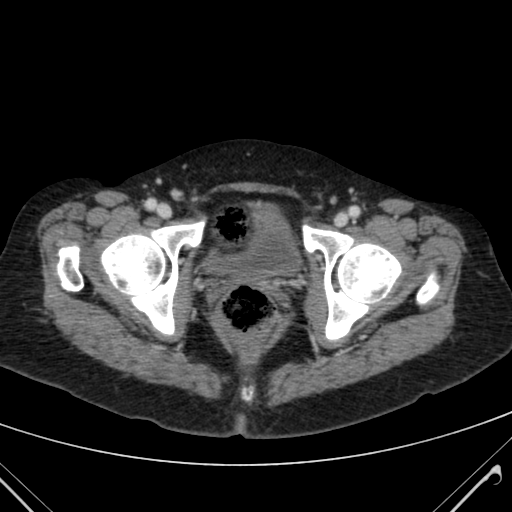 CT image; 512x512 px; Pelvis
The urinary bladder is at left=205, top=205, right=301, bottom=283.